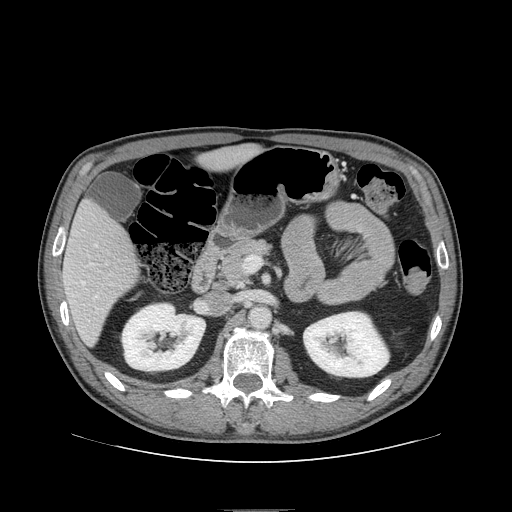 CT scan slice, Abdomen
Pancreas at [x1=221, y1=240, x2=269, y2=282].